Slice index 24, CT scan slice
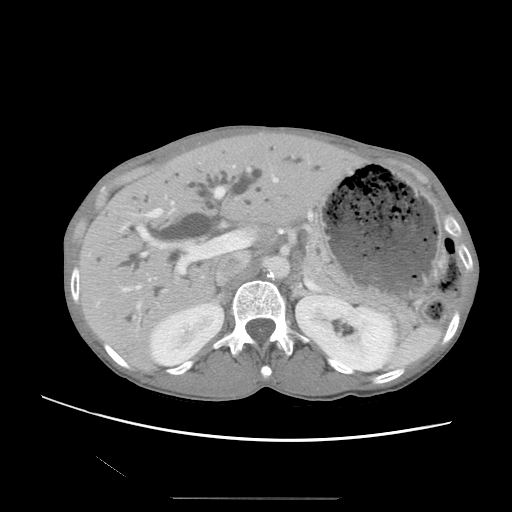
{"pancreas": ["[306, 234, 416, 337]"]}